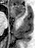
Medial temporal lobe. MR.

- anterior hippocampus: l=11, t=5, r=25, b=17